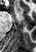 MRI. Medial temporal lobe.

Anterior hippocampus = <bbox>17, 8, 20, 11</bbox>.